Slice 229 of 407. Abdomen. Computed tomography.

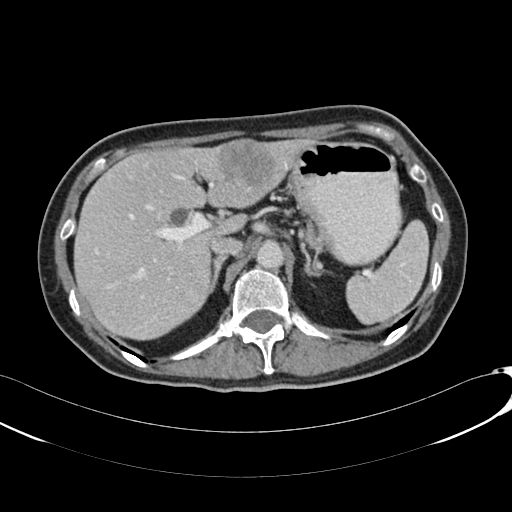

{"hepatic_lesion": ["x1=218 y1=140 x2=276 y2=186"], "liver": ["x1=74 y1=140 x2=313 y2=338"]}